Field of view 240x240 mm
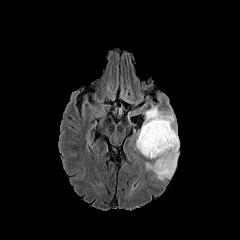
FLAIR MR image.
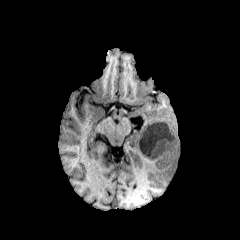
T1-weighted magnetic resonance.
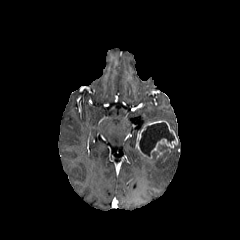
Post-contrast T1-weighted MR image.
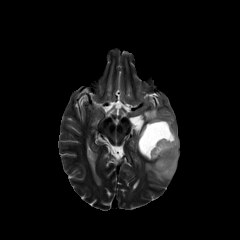
T2-weighted MR.
Non-enhancing tumor core: box(139, 122, 174, 156); box(157, 145, 168, 151).
Edema: box(141, 103, 179, 181).
Enhancing tumor: box(135, 120, 177, 159).